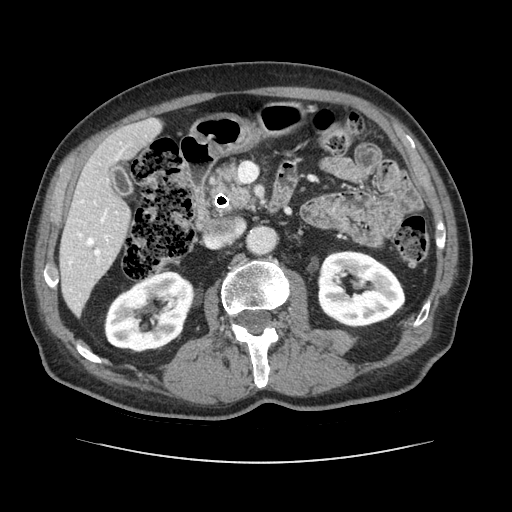

CT scan slice

Pancreas: bounding box 214:163:251:206.
Pancreatic tumor: bounding box 229:187:247:202.